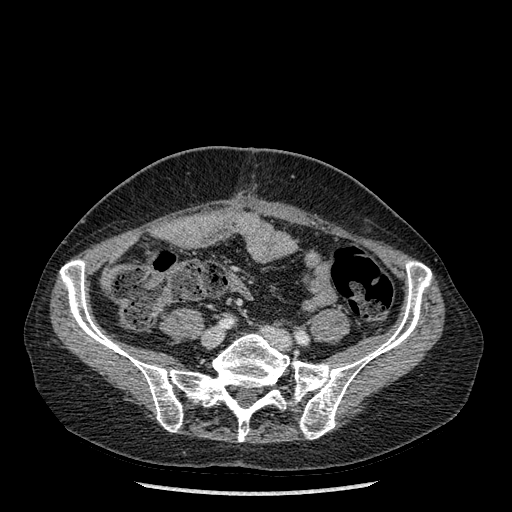 CT | 512x512 px
Bone at x1=60, y1=259, x2=431, y2=441.